CT slice.
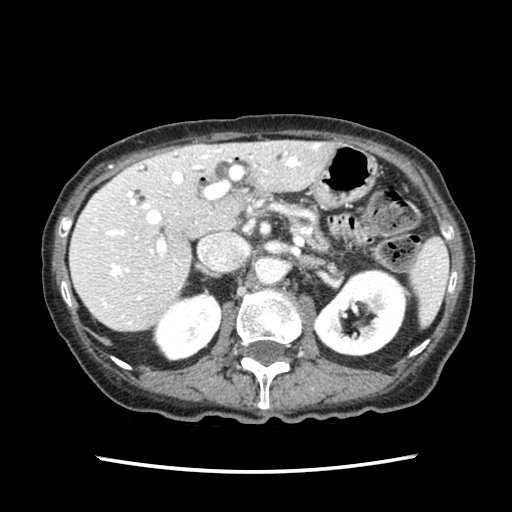 The pancreas is bounded by x1=292 y1=218 x2=330 y2=253.